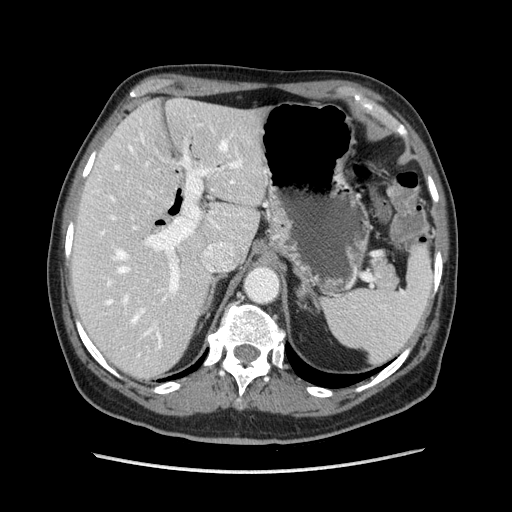

CT slice | 512x512 px
Annotated regions:
- pancreas: <bbox>371, 259, 397, 290</bbox>